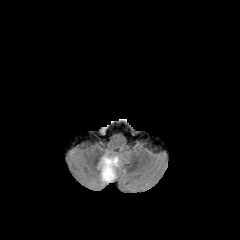
FLAIR magnetic resonance.
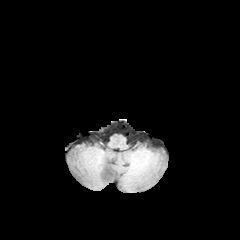
Same slice, T1-weighted MR.
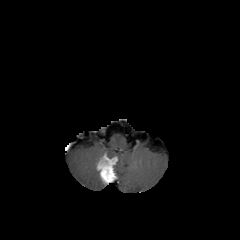
Post-contrast T1-weighted MR of the same slice.
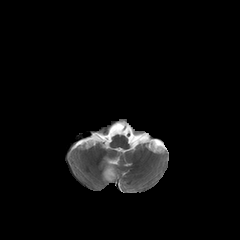
T2-weighted MR of the same slice.
non-enhancing tumor core: [98,157,108,176], [103,173,115,183] | enhancing tumor: [102,158,113,178]